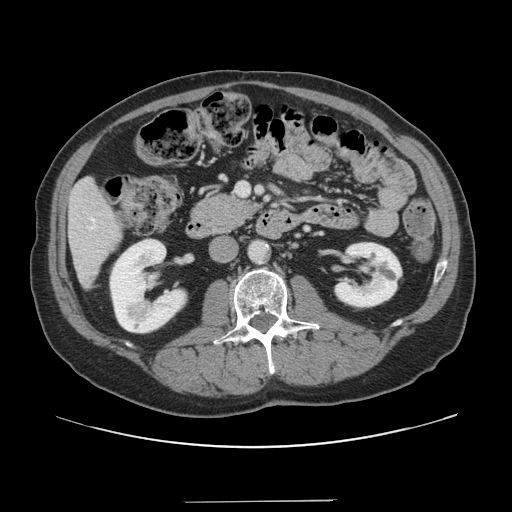 CT. Liver.

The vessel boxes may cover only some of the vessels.
Hepatic vessel: (237, 183, 248, 195).